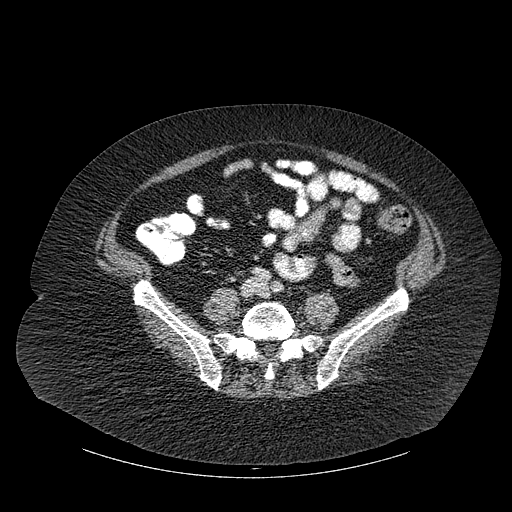

Image size 512x512. CT slice. bone:
  - rect(214, 302, 321, 379)
  - rect(134, 280, 221, 389)
  - rect(316, 288, 408, 389)